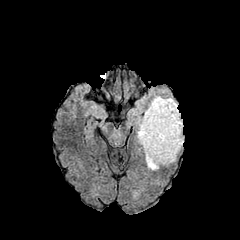
FLAIR magnetic resonance.
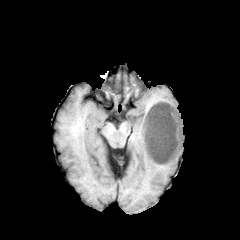
T1-weighted magnetic resonance of the same slice.
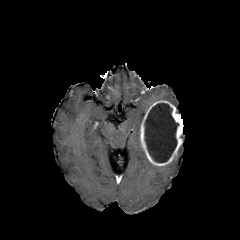
Post-contrast T1-weighted magnetic resonance.
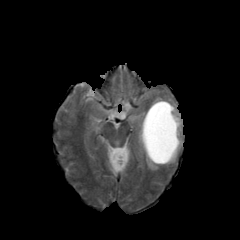
Same slice, T2-weighted MRI.
Brain. 240x240.
Enhancing tumor: [139,100,183,166].
Edema: [149,93,177,107], [136,115,159,170].
Non-enhancing tumor core: [145,103,177,162].